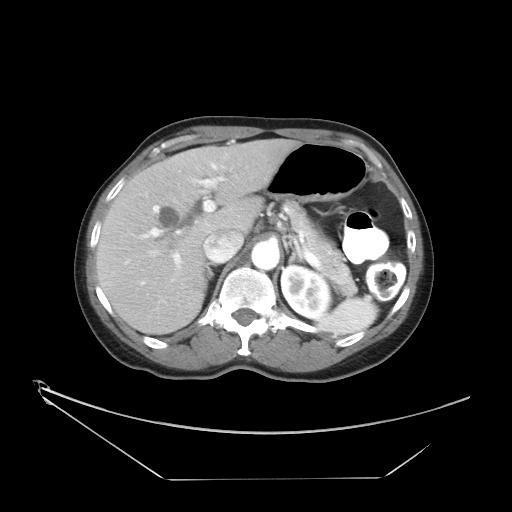 Abdomen | CT slice
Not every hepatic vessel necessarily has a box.
hepatic_vessel:
  - 204 200 215 211
  - 173 253 180 265
  - 211 163 216 168
  - 204 232 242 254
  - 176 230 179 233
  - 141 228 160 237
  - 199 177 222 185
  - 153 206 158 211
  - 141 281 144 284
  - 125 261 127 263
  - 151 251 155 255